Head | 240x240 px
FLAIR MR.
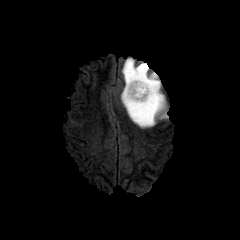
T1-weighted magnetic resonance.
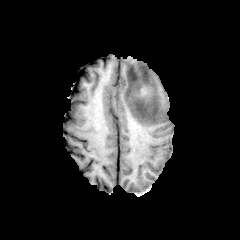
Post-contrast T1-weighted MR image.
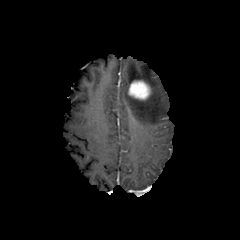
T2-weighted MR image.
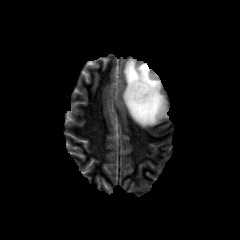
Edema: bounding box left=121, top=58, right=166, bottom=127.
Enhancing tumor: bounding box left=128, top=80, right=149, bottom=99.
Non-enhancing tumor core: bounding box left=128, top=94, right=149, bottom=102.